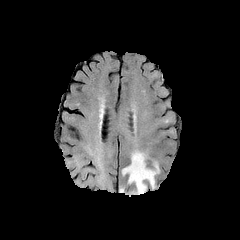
FLAIR MR image.
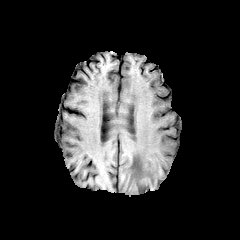
T1-weighted MRI of the same slice.
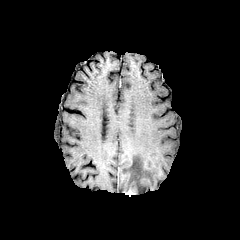
Same slice, post-contrast T1-weighted magnetic resonance.
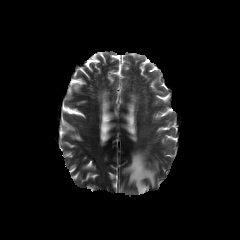
T2-weighted MR of the same slice.
Head
Findings:
- edema: [122, 152, 159, 194]